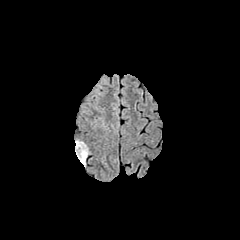
FLAIR MR.
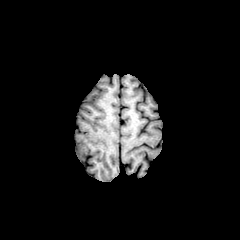
T1-weighted MR image of the same slice.
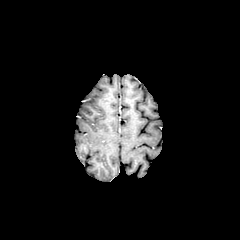
Post-contrast T1-weighted MR image of the same slice.
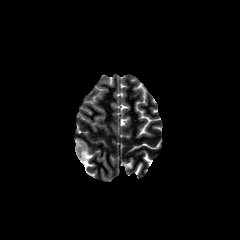
T2-weighted MRI.
Head.
<segmentation>
  <edema>bbox(75, 138, 91, 166)</edema>
</segmentation>